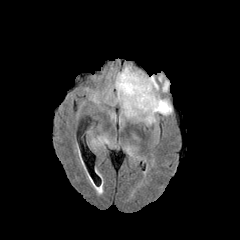
FLAIR MRI.
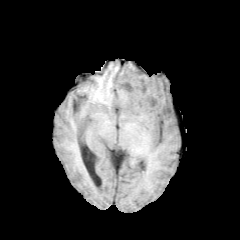
Same slice, T1-weighted MR image.
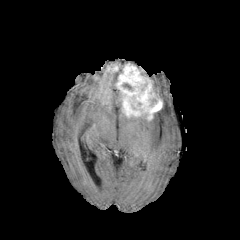
Same slice, post-contrast T1-weighted MRI.
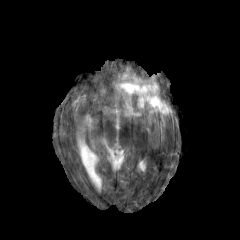
T2-weighted MR image.
Findings:
• enhancing tumor: (left=115, top=64, right=162, bottom=120)
• non-enhancing tumor core: (left=122, top=83, right=133, bottom=91)
• edema: (left=104, top=107, right=116, bottom=121), (left=100, top=69, right=126, bottom=124), (left=158, top=98, right=172, bottom=116), (left=89, top=92, right=100, bottom=104), (left=127, top=113, right=158, bottom=125), (left=148, top=74, right=169, bottom=96), (left=96, top=135, right=109, bottom=146)